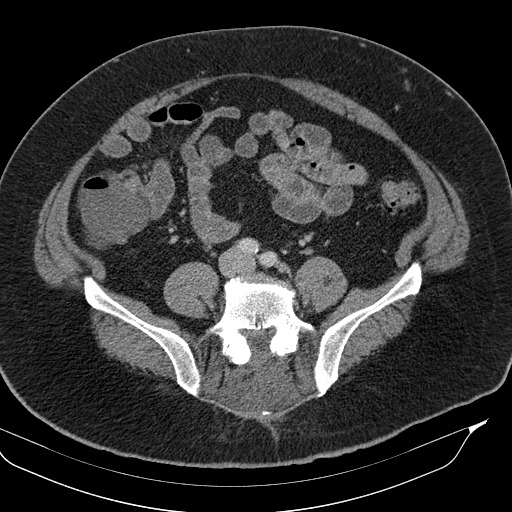 CT scan slice
Colon tumor: box=[123, 178, 137, 193].